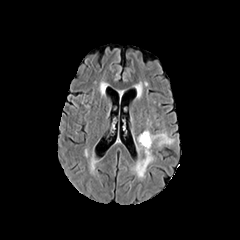
FLAIR magnetic resonance.
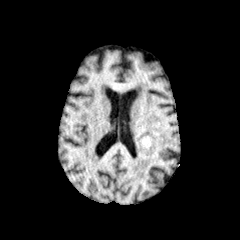
T1-weighted MRI.
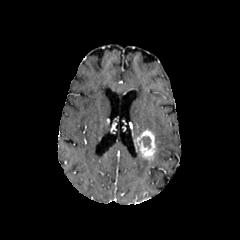
Post-contrast T1-weighted magnetic resonance.
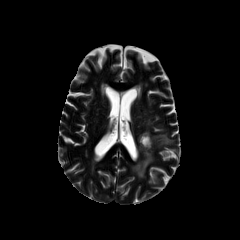
T2-weighted magnetic resonance of the same slice.
Brain
<segmentation>
  <non-enhancing_tumor_core>l=139, t=136, r=151, b=148</non-enhancing_tumor_core>
  <enhancing_tumor>l=135, t=128, r=158, b=161</enhancing_tumor>
  <edema>l=131, t=145, r=152, b=178; l=155, t=130, r=172, b=147</edema>
</segmentation>